Brain | Image width 240 mm | Slice index 125 | 240x240 px
FLAIR MRI.
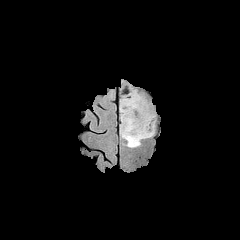
T1-weighted MR image.
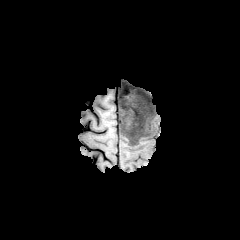
Post-contrast T1-weighted MRI.
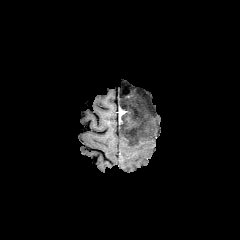
T2-weighted MR.
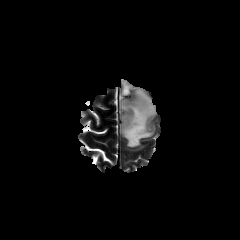
non-enhancing tumor core: {"x1": 120, "y1": 92, "x2": 151, "y2": 147} | enhancing tumor: {"x1": 125, "y1": 115, "x2": 135, "y2": 127}, {"x1": 120, "y1": 108, "x2": 127, "y2": 121} | edema: {"x1": 119, "y1": 89, "x2": 139, "y2": 107}, {"x1": 130, "y1": 96, "x2": 156, "y2": 150}